FLAIR magnetic resonance.
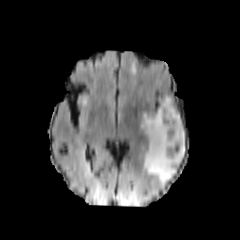
T1-weighted MR.
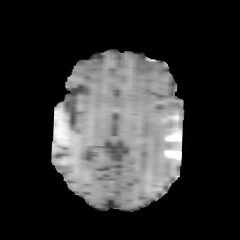
Post-contrast T1-weighted MRI.
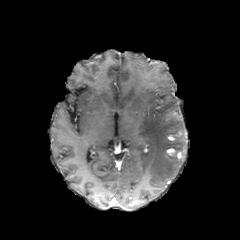
T2-weighted MR image.
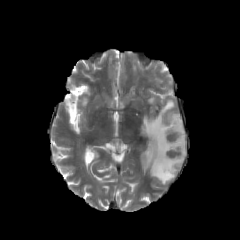
Image size 240x240
edema:
  - 140:95:186:184